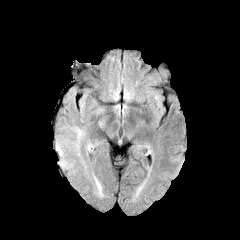
FLAIR magnetic resonance.
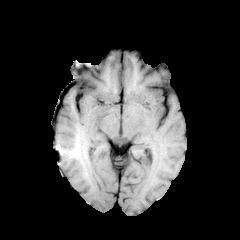
Same slice, T1-weighted MR image.
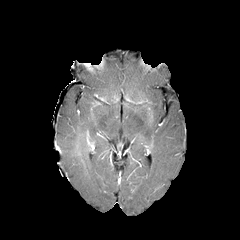
Post-contrast T1-weighted MRI.
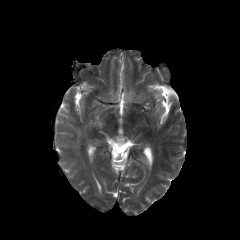
T2-weighted magnetic resonance.
{"edema": ["(left=74, top=128, right=83, bottom=147)"]}